Slice 55 of 155. Image size 240x240. Brain.
FLAIR MRI.
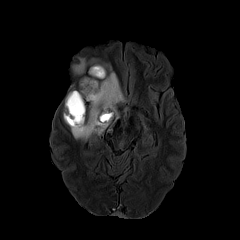
T1-weighted MR.
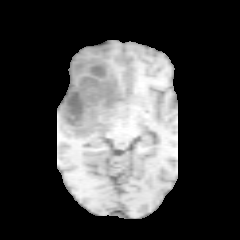
Post-contrast T1-weighted MR image.
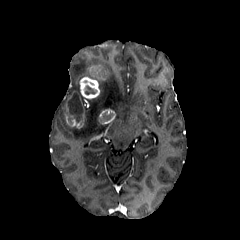
T2-weighted MR image.
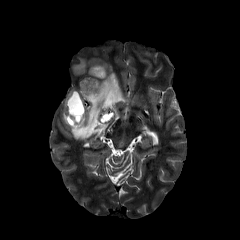
edema:
  - box(70, 58, 126, 141)
  - box(72, 57, 87, 74)
non-enhancing_tumor_core:
  - box(67, 92, 82, 114)
  - box(84, 84, 97, 94)
enhancing_tumor:
  - box(80, 77, 99, 99)
  - box(90, 65, 104, 78)
  - box(64, 92, 85, 127)
  - box(98, 109, 116, 125)